35x52. Magnetic resonance. Medial temporal lobe. 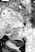

<segmentation>
  <posterior_hippocampus><bbox>8, 38, 23, 46</bbox></posterior_hippocampus>
</segmentation>